Computed tomography 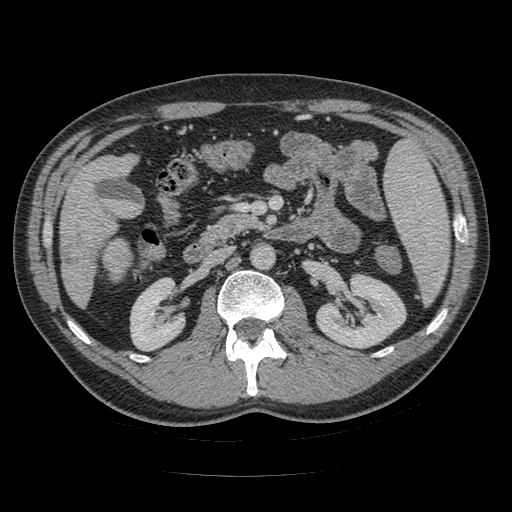 {
  "pancreas": [
    "<box>205,214,257,242</box>"
  ]
}